240x240 px
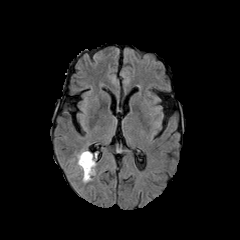
FLAIR MRI.
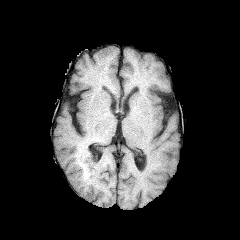
T1-weighted MR image.
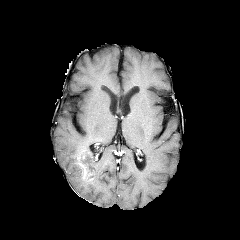
Same slice, post-contrast T1-weighted MR.
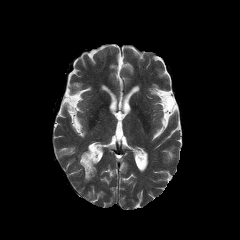
T2-weighted magnetic resonance.
{"enhancing_tumor": ["[78, 150, 92, 180]"], "non-enhancing_tumor_core": ["[82, 152, 96, 170]"], "edema": ["[73, 148, 89, 182]", "[90, 162, 96, 180]"]}